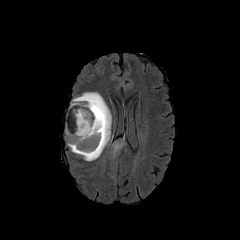
FLAIR MR image.
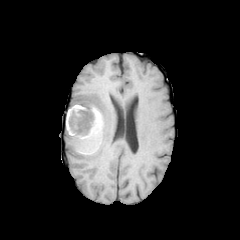
T1-weighted magnetic resonance of the same slice.
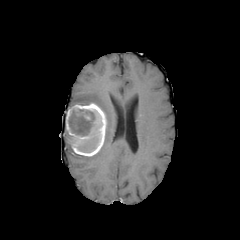
Post-contrast T1-weighted magnetic resonance.
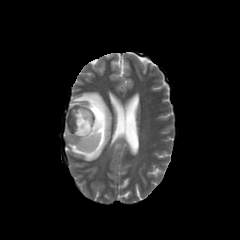
Same slice, T2-weighted magnetic resonance.
Brain
2 enhancing tumor regions are bounded by [x1=81, y1=111, x2=90, y2=120], [x1=65, y1=103, x2=107, y2=156]. 2 non-enhancing tumor core regions are located at [x1=79, y1=136, x2=98, y2=150], [x1=69, y1=109, x2=99, y2=135]. The edema appears at [x1=67, y1=92, x2=112, y2=161].